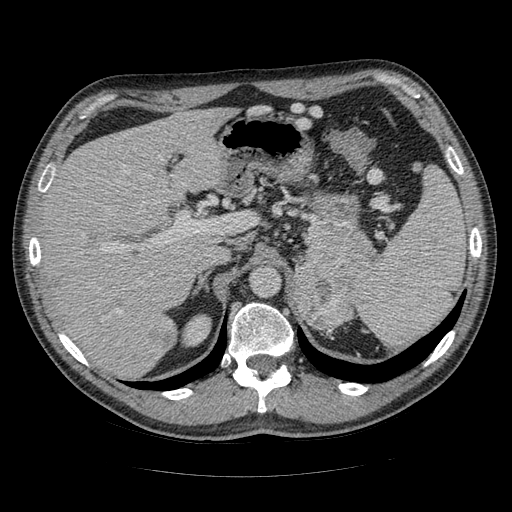 Computed tomography, 512x512 px
pancreatic tumor: (x1=294, y1=267, x2=352, y2=329) | pancreas: (x1=292, y1=224, x2=374, y2=304)